CT image. Lower abdomen. Slice 89 of 689.
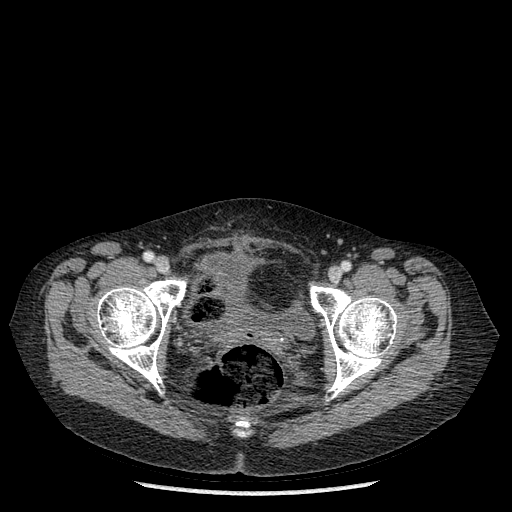

{"bone": ["box(94, 278, 186, 393)", "box(310, 285, 398, 399)", "box(236, 421, 249, 427)"], "urinary_bladder": ["box(194, 251, 300, 344)"]}